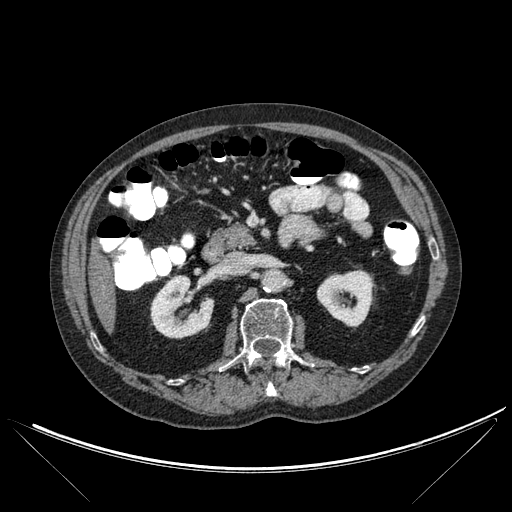

CT slice
Bone: bounding box (x1=353, y1=366, x2=365, y2=373), (x1=226, y1=299, x2=293, y2=365), (x1=412, y1=318, x2=423, y2=334), (x1=266, y1=383, x2=276, y2=395).
Kidney: bounding box (x1=151, y1=275, x2=213, y2=337), (x1=317, y1=271, x2=372, y2=326).
Liver: bounding box (x1=88, y1=239, x2=117, y2=333).